Slice 57 of 134, Field of view 375x375 mm, CT scan slice, Abdomen, 512x512
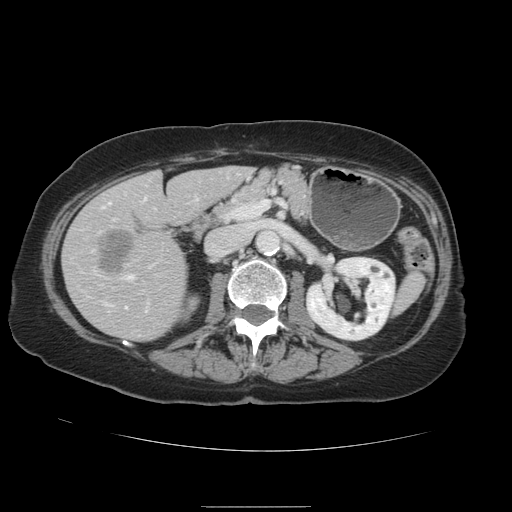

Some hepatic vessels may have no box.
liver tumor: 100 232 133 271 | hepatic vessel: 144 197 145 199, 194 197 196 199, 123 275 132 279, 108 203 109 204, 101 207 103 208